CT slice; Image width 386 mm; Abdomen

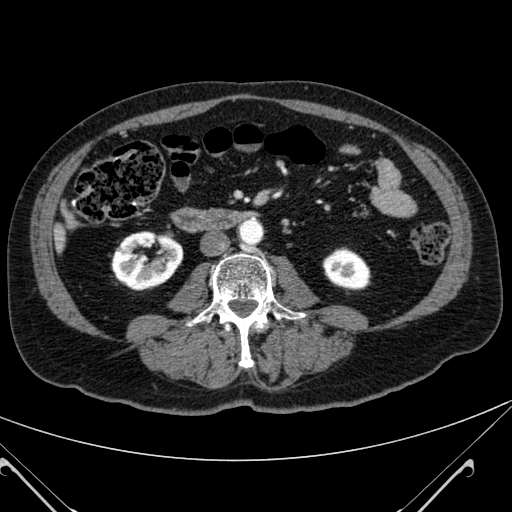 2 kidney regions appear at x1=324 y1=250 x2=368 y2=288, x1=113 y1=232 x2=182 y2=289.